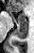 Hippocampus. Magnetic resonance. Image size 34x53. The anterior hippocampus lies within left=9, top=12, right=27, bottom=24. The posterior hippocampus is bounded by left=14, top=23, right=27, bottom=39.